CT slice.
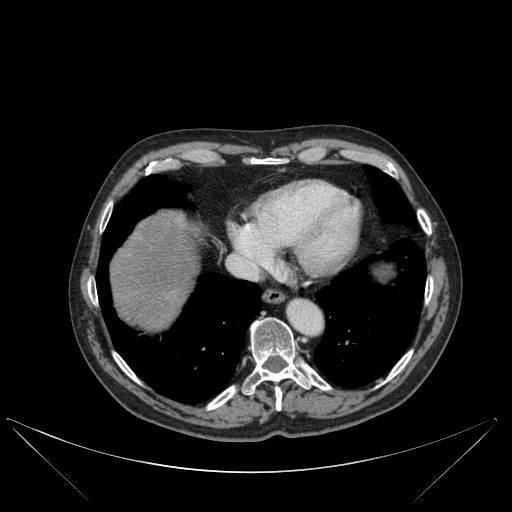
The liver is at bbox=[110, 219, 204, 331]. 3 lung regions are bounded by bbox=[96, 175, 262, 403]; bbox=[314, 239, 426, 387]; bbox=[363, 165, 417, 230]. 12 bone regions are located at bbox=[100, 204, 111, 230]; bbox=[87, 283, 97, 303]; bbox=[417, 210, 431, 233]; bbox=[250, 159, 283, 164]; bbox=[383, 161, 393, 173]; bbox=[113, 352, 139, 382]; bbox=[275, 387, 281, 410]; bbox=[242, 318, 330, 393]; bbox=[387, 351, 412, 380]; bbox=[207, 386, 235, 409]; bbox=[145, 163, 155, 174]; bbox=[425, 278, 433, 302].